Slice 90/155, Image size 240x240
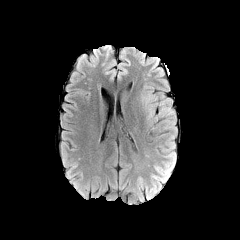
FLAIR MRI.
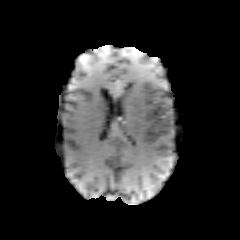
T1-weighted MR.
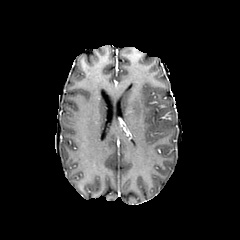
Post-contrast T1-weighted magnetic resonance.
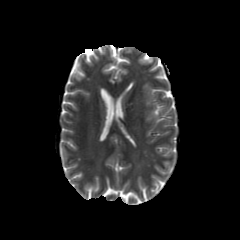
T2-weighted MR.
{"edema": ["box(155, 98, 177, 144)", "box(143, 92, 157, 104)", "box(148, 106, 154, 117)"]}